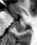 Medial temporal lobe. MR. Posterior hippocampus = (14,20,25,32).